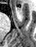 Medial temporal lobe. MR. The anterior hippocampus lies within rect(17, 7, 19, 9).